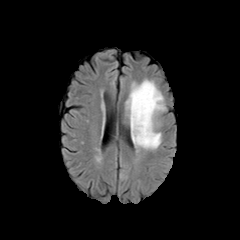
FLAIR MR image.
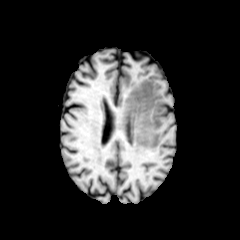
T1-weighted magnetic resonance.
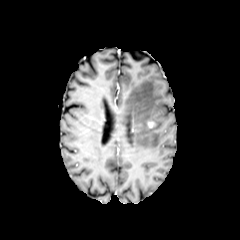
Post-contrast T1-weighted MR image.
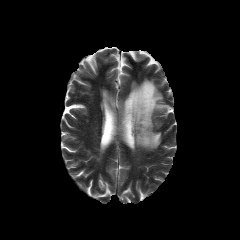
T2-weighted MR image.
The edema is at 126,79,166,149.